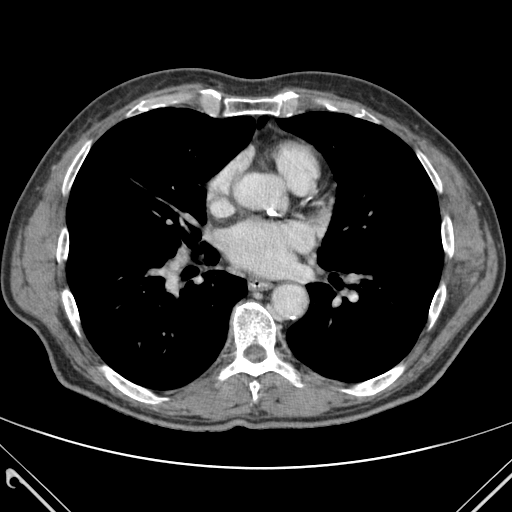
CT slice
2 lung regions are located at 66 107 267 389, 278 111 443 381. 14 bone regions are located at 429 285 445 326, 198 90 223 104, 325 103 375 119, 219 302 300 386, 250 381 259 399, 441 217 453 256, 62 290 79 333, 63 142 89 191, 342 367 403 395, 223 92 302 115, 127 101 164 114, 57 228 68 269, 102 366 166 403, 418 154 441 190.